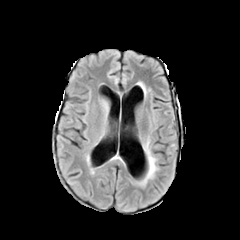
FLAIR MRI.
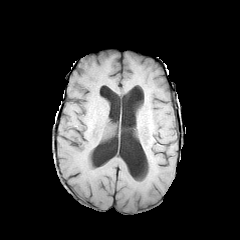
T1-weighted MR image of the same slice.
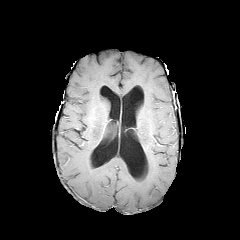
Same slice, post-contrast T1-weighted MR image.
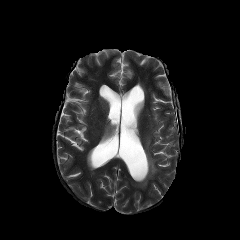
Same slice, T2-weighted MR image.
Brain, Image size 240x240
edema: box=[137, 136, 159, 185]